Head. Image size 240x240.
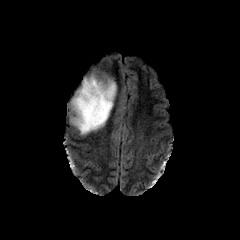
FLAIR MR.
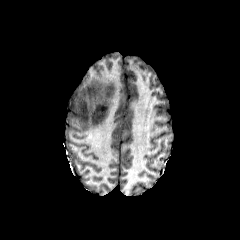
T1-weighted MR image.
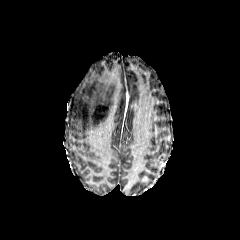
Same slice, post-contrast T1-weighted magnetic resonance.
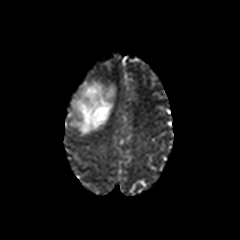
T2-weighted MRI.
{"edema": ["[71,77,116,135]"]}